Head; Slice 86/155
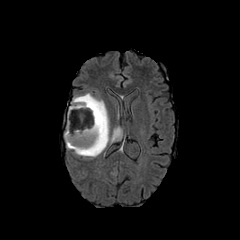
FLAIR magnetic resonance.
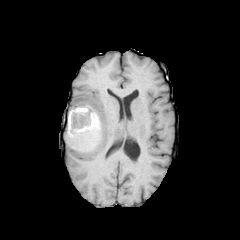
T1-weighted MR image.
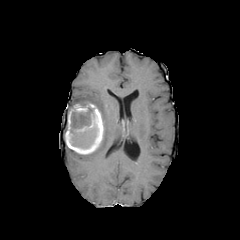
Same slice, post-contrast T1-weighted MRI.
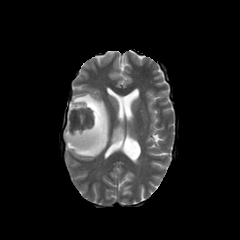
T2-weighted magnetic resonance.
Enhancing tumor: box(64, 103, 103, 154); box(76, 137, 87, 143).
Non-enhancing tumor core: box(70, 101, 95, 146).
Edema: box(69, 93, 122, 158).